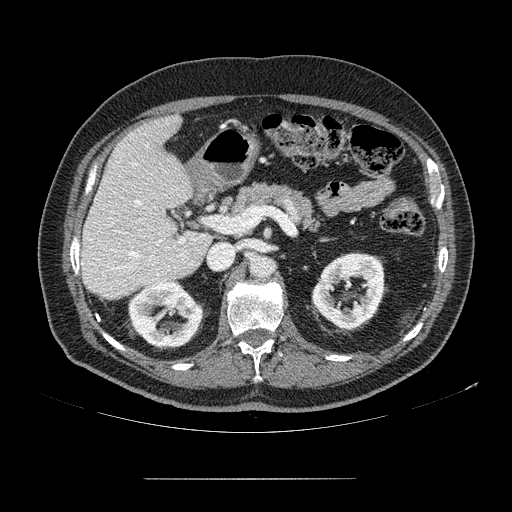
CT
The pancreas lies within <bbox>229, 181, 322, 235</bbox>.